Field of view 240x240 mm.
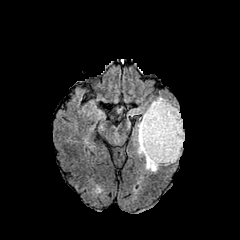
FLAIR MR image.
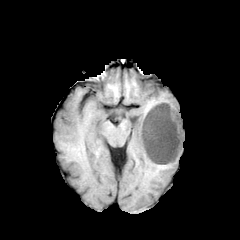
Same slice, T1-weighted magnetic resonance.
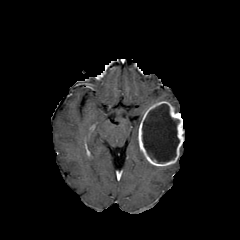
Post-contrast T1-weighted MRI of the same slice.
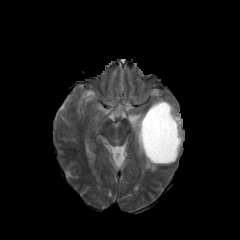
Same slice, T2-weighted MR image.
{
  "non-enhancing_tumor_core": [
    "l=143, t=104, r=178, b=162"
  ],
  "enhancing_tumor": [
    "l=137, t=100, r=184, b=165"
  ],
  "edema": [
    "l=133, t=117, r=158, b=172",
    "l=147, t=96, r=170, b=109"
  ]
}